Computed tomography. Liver. Slice 132 of 299.

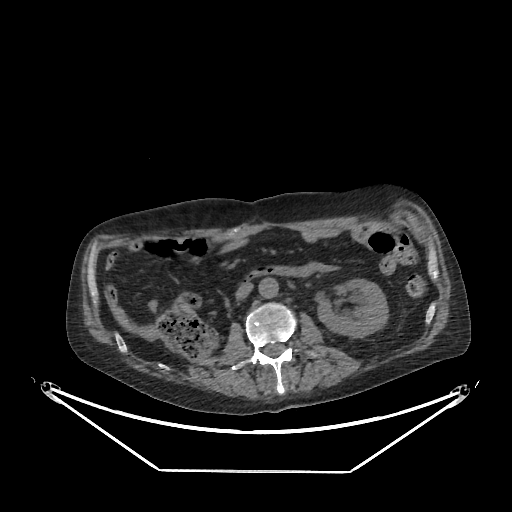 * liver: 108:299:133:330, 138:327:157:337
* kidney: 315:279:388:337